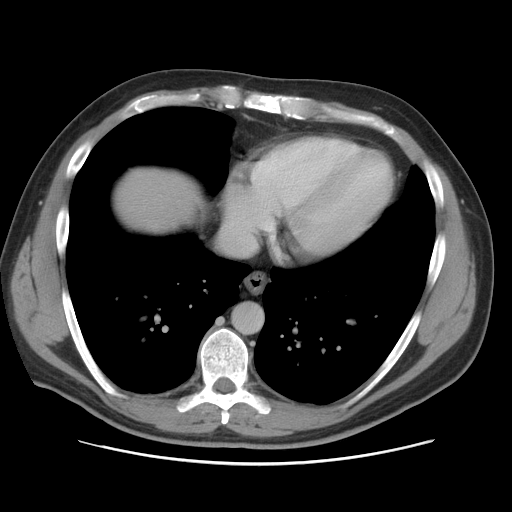

Computed tomography
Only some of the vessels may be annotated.
hepatic_vessel:
  - 223, 226, 256, 253